Slice 266/384, CT image 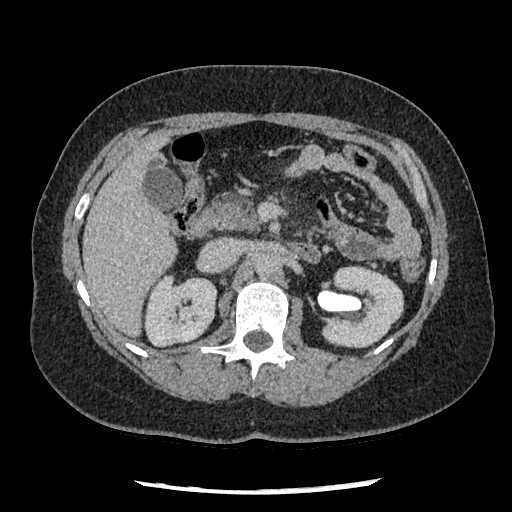

{
  "pancreas": [
    "l=212, t=192, r=259, b=231"
  ]
}